Computed tomography.
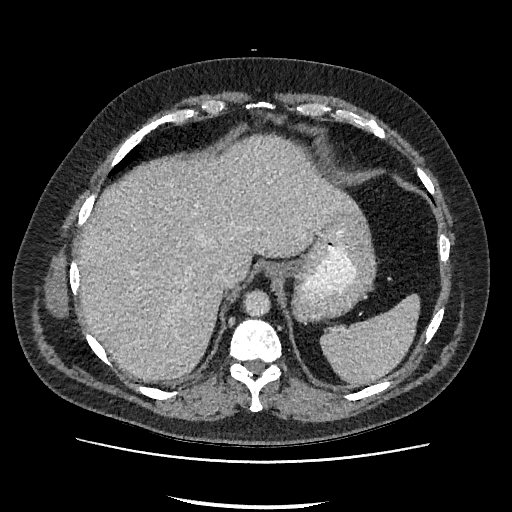 Annotated regions:
* liver: 79 138 357 379